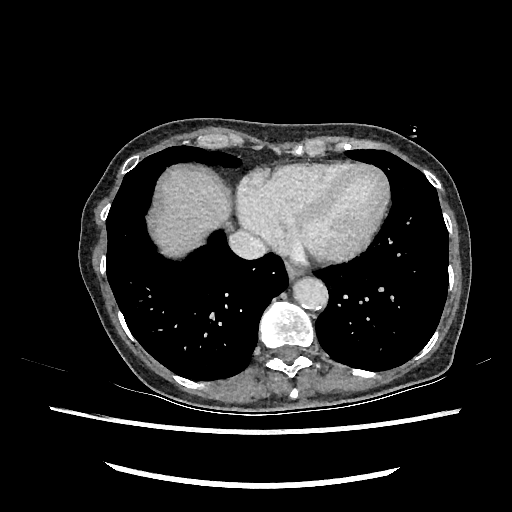

Liver, CT slice

The liver is located at bbox(156, 169, 230, 254).